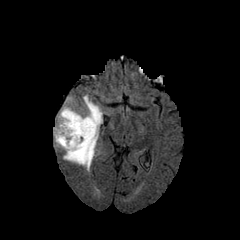
FLAIR magnetic resonance.
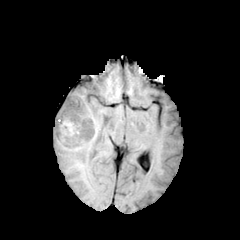
T1-weighted MRI of the same slice.
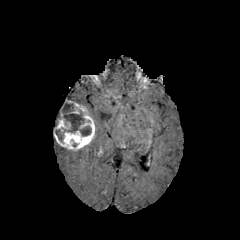
Post-contrast T1-weighted MRI of the same slice.
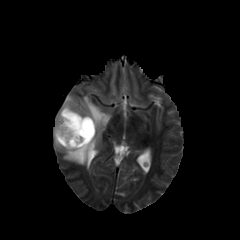
Same slice, T2-weighted MR image.
<segmentation>
  <non-enhancing_tumor_core>56 129 64 142, 62 103 91 136</non-enhancing_tumor_core>
  <edema>55 102 65 125, 54 95 111 173</edema>
  <enhancing_tumor>53 99 94 151</enhancing_tumor>
</segmentation>